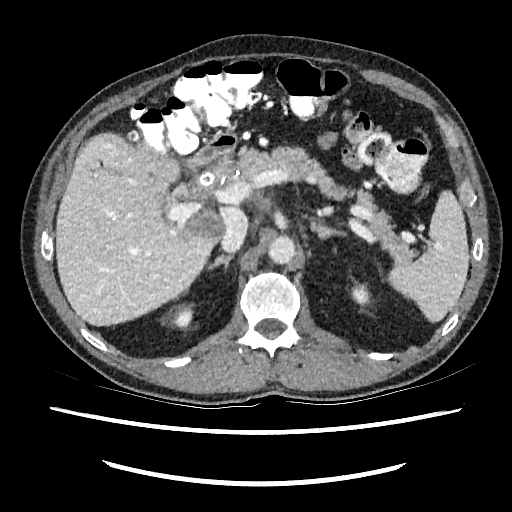 CT scan slice
Kidney — bbox(355, 290, 364, 301); bbox(177, 313, 190, 325).
Focal liver lesion — bbox(190, 209, 222, 239); bbox(214, 165, 228, 180).
Liver — bbox(56, 134, 219, 325).